Field of view 240 mm wide, 1.00 mm slice spacing, Brain
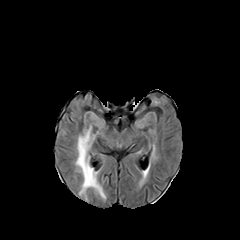
FLAIR MR image.
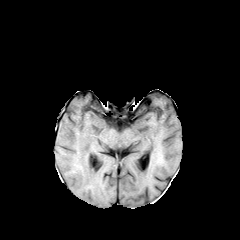
T1-weighted MR.
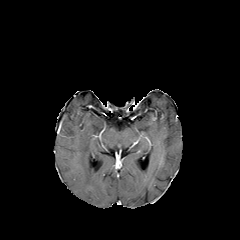
Post-contrast T1-weighted magnetic resonance.
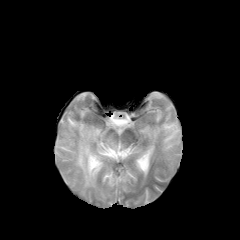
T2-weighted MR.
{
  "edema": [
    "(75, 129, 105, 199)"
  ]
}